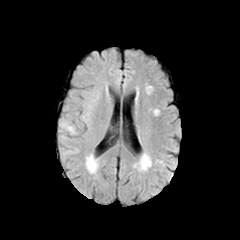
FLAIR magnetic resonance.
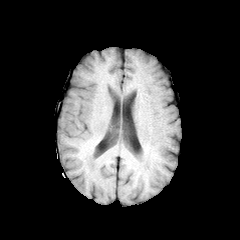
T1-weighted MR of the same slice.
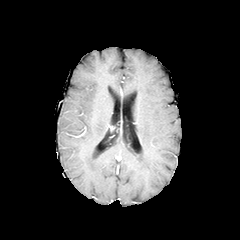
Same slice, post-contrast T1-weighted MR.
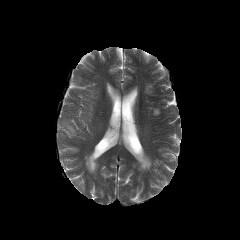
Same slice, T2-weighted MR image.
Image size 240x240. Brain.
Edema at (59, 121, 76, 134).